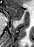
MR image | 34x47
The anterior hippocampus is bounded by <box>8,7,23,19</box>.